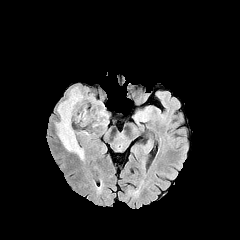
FLAIR MRI.
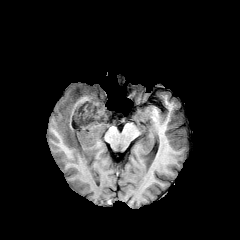
T1-weighted MRI.
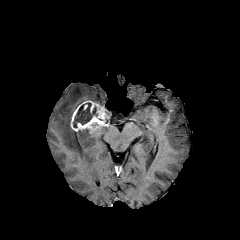
Post-contrast T1-weighted MR.
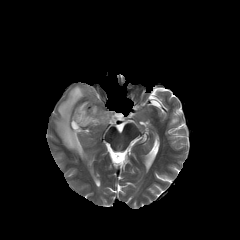
T2-weighted magnetic resonance.
240x240 px, Head
2 edema regions appear at region(56, 86, 85, 161); region(87, 95, 101, 103). The enhancing tumor appears at region(71, 101, 108, 133). The non-enhancing tumor core appears at region(73, 102, 97, 127).